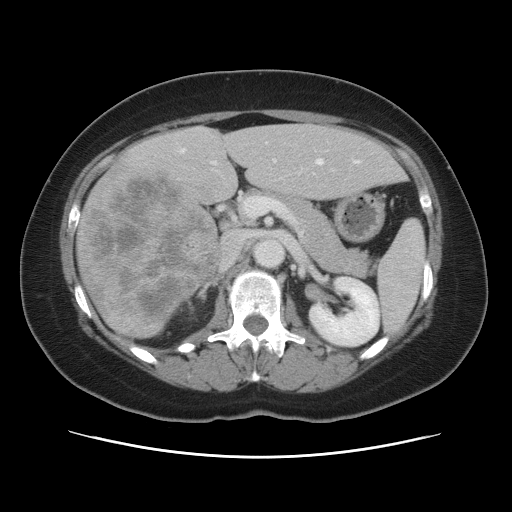 Abdomen. Computed tomography. 512x512 px. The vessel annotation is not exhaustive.
liver tumor: {"x1": 81, "y1": 171, "x2": 216, "y2": 325} | hepatic vessel: {"x1": 243, "y1": 197, "x2": 294, "y2": 221}, {"x1": 182, "y1": 149, "x2": 184, "y2": 152}, {"x1": 211, "y1": 161, "x2": 215, "y2": 164}, {"x1": 273, "y1": 159, "x2": 275, "y2": 161}, {"x1": 316, "y1": 160, "x2": 322, "y2": 164}, {"x1": 355, "y1": 160, "x2": 359, "y2": 162}